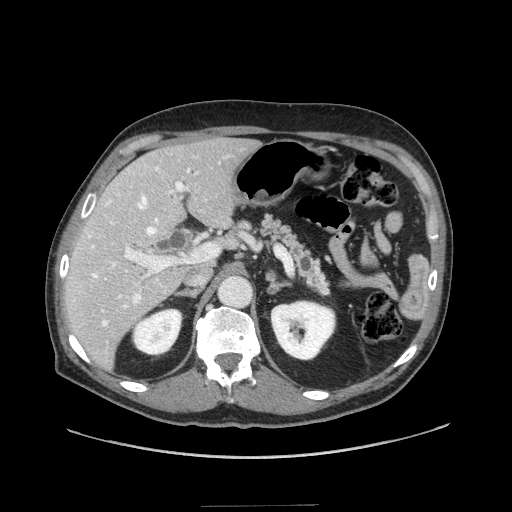 512x512 | CT slice

The pancreas is located at <box>262,218,327,294</box>.